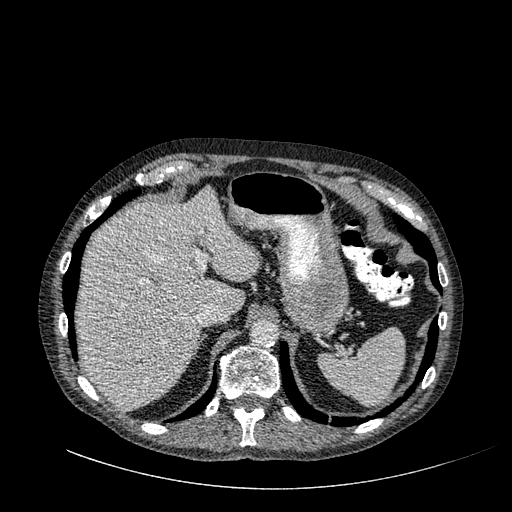 CT scan slice, Liver
* liver: (77,187,257,409)